Brain
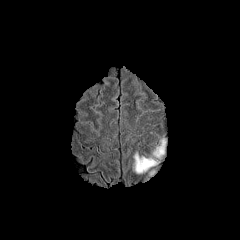
FLAIR MR.
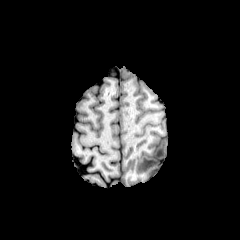
T1-weighted MRI.
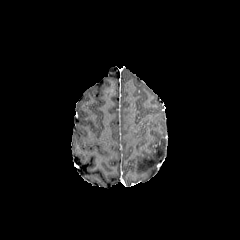
Post-contrast T1-weighted MR image of the same slice.
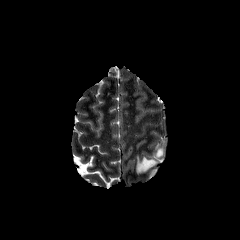
Same slice, T2-weighted MRI.
edema: (left=136, top=153, right=155, bottom=173), (left=153, top=140, right=165, bottom=157)